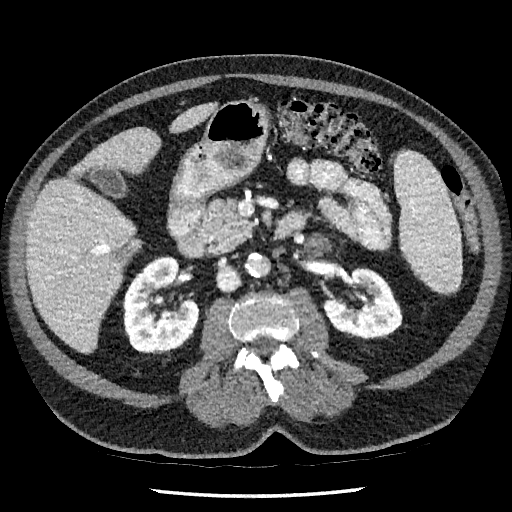
CT image

2 liver regions are located at 171 103 215 132, 26 127 160 352. The hepatic lesion appears at 113 250 124 261. 2 kidney regions are located at 324 269 401 337, 124 258 198 351.